CT slice | Slice index 411 | Liver 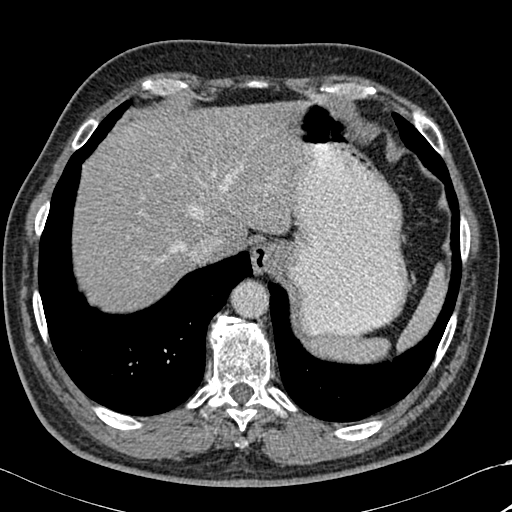

Liver: (74,103,305,310).
Bone: (35,203,48,234), (414,113,442,152), (460,219,464,259), (144,80,182,92), (435,315,455,363), (466,221,469,257), (335,421,381,440), (95,407,140,429), (344,85,375,96), (72,119,97,148), (33,292,46,339), (188,316,295,430).
Lung: (38,100,252,415), (268,112,461,422).
Hepatic lesion: (180,152,191,161).